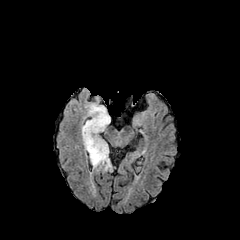
FLAIR magnetic resonance.
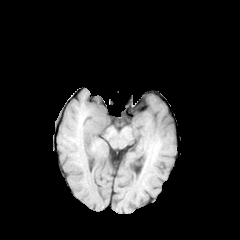
T1-weighted MR image of the same slice.
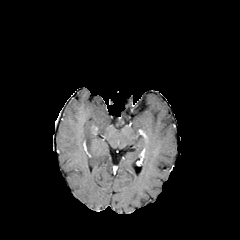
Same slice, post-contrast T1-weighted MRI.
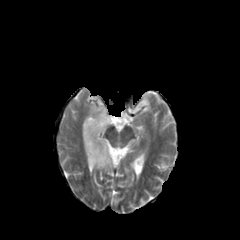
T2-weighted MR image.
Edema — rect(81, 100, 112, 172).